Abdomen, CT scan slice, Slice 41/81

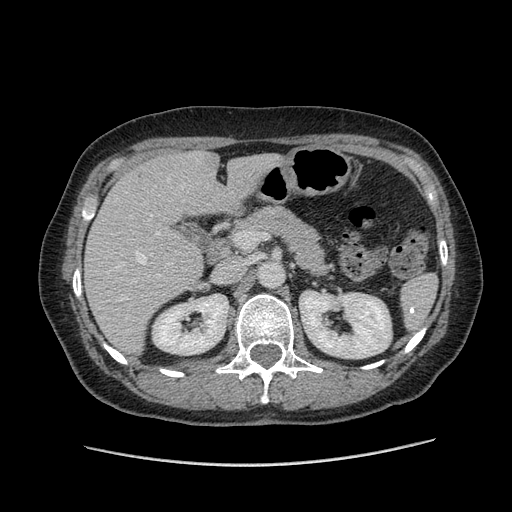

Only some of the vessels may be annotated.
hepatic_vessel:
  - region(149, 215, 150, 217)
  - region(156, 232, 158, 235)